Slice 119/174. 512x512. Liver. CT slice. 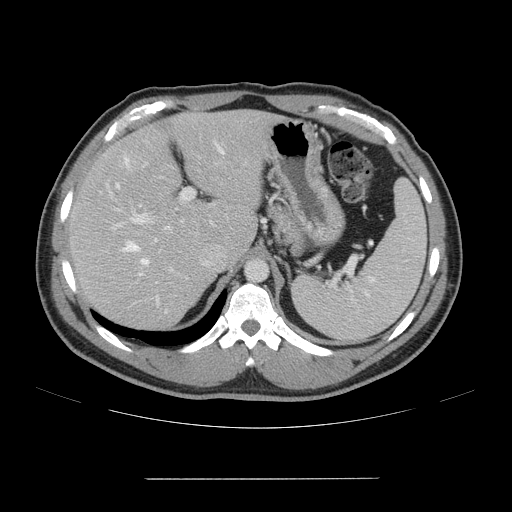

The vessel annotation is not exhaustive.
The principal 15 hepatic vessel regions (of 18) are bounded by box=[169, 268, 171, 270]; box=[115, 208, 119, 209]; box=[122, 241, 138, 251]; box=[180, 188, 194, 200]; box=[141, 259, 148, 264]; box=[116, 184, 119, 187]; box=[181, 219, 183, 221]; box=[113, 223, 122, 228]; box=[125, 157, 128, 166]; box=[216, 143, 223, 152]; box=[210, 221, 212, 223]; box=[133, 210, 149, 223]; box=[139, 273, 143, 275]; box=[155, 296, 158, 305]; box=[108, 188, 112, 196].